Image width 240 mm | Brain
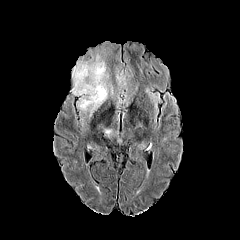
FLAIR MR.
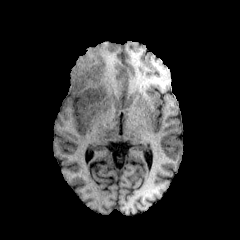
T1-weighted MR image of the same slice.
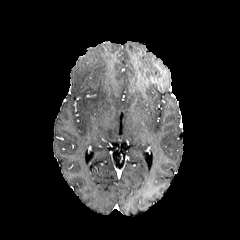
Post-contrast T1-weighted MR.
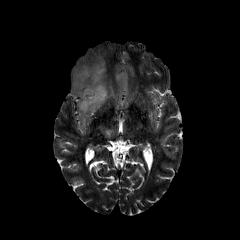
Same slice, T2-weighted MRI.
2 edema regions are located at rect(116, 71, 125, 95); rect(71, 61, 114, 116).